Slice 65/155 | Head
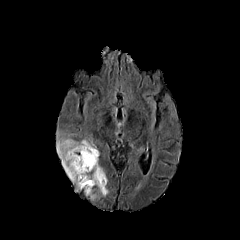
FLAIR MR.
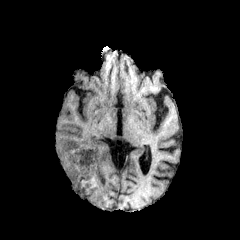
T1-weighted magnetic resonance.
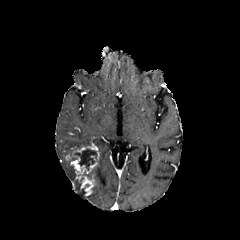
Post-contrast T1-weighted MR image of the same slice.
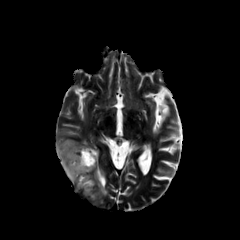
T2-weighted magnetic resonance of the same slice.
{
  "edema": [
    "left=90, top=165, right=108, bottom=199",
    "left=57, top=138, right=89, bottom=191"
  ],
  "enhancing_tumor": [
    "left=70, top=157, right=97, bottom=180",
    "left=74, top=145, right=99, bottom=160",
    "left=80, top=175, right=95, bottom=195"
  ],
  "non-enhancing_tumor_core": [
    "left=71, top=149, right=97, bottom=167"
  ]
}